CT image
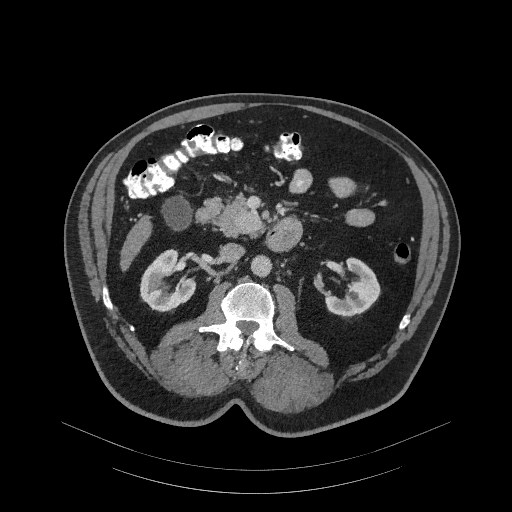

Pancreatic tumor: [236,212,262,232].
Pancreas: [206,197,258,237].